512x512, CT
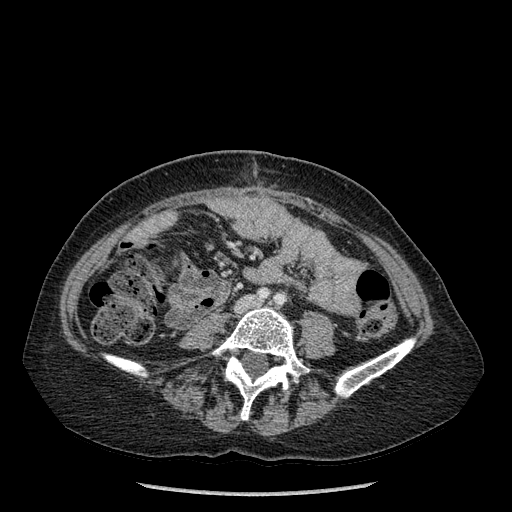
• bone: (left=213, top=306, right=309, bottom=419), (left=103, top=354, right=146, bottom=376), (left=335, top=338, right=415, bottom=396)